Image size 512x512, CT image, Slice 160/260 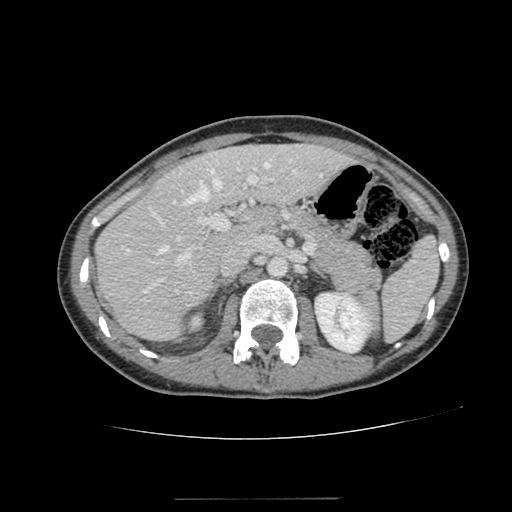

Annotated regions:
• kidney: region(315, 293, 371, 352)
• liver: region(96, 143, 351, 340)